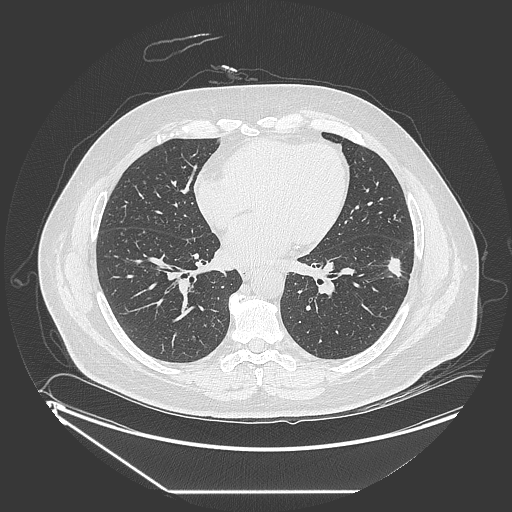 CT slice; Chest

lung tumor: <box>388,258,400,275</box>